Slice index 45. Head. 240x240 px.
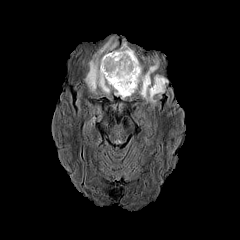
FLAIR MR image.
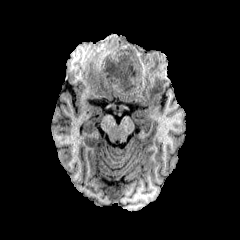
T1-weighted MR image.
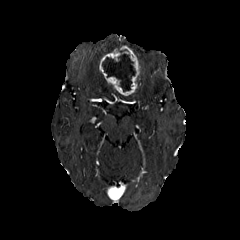
Post-contrast T1-weighted MR.
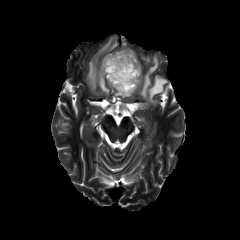
T2-weighted MRI.
2 edema regions are located at bbox(138, 55, 167, 104); bbox(83, 36, 118, 94). The enhancing tumor appears at bbox(98, 45, 141, 98). The non-enhancing tumor core is at bbox(101, 54, 135, 91).